Abdomen. 512x512 px. CT scan slice.
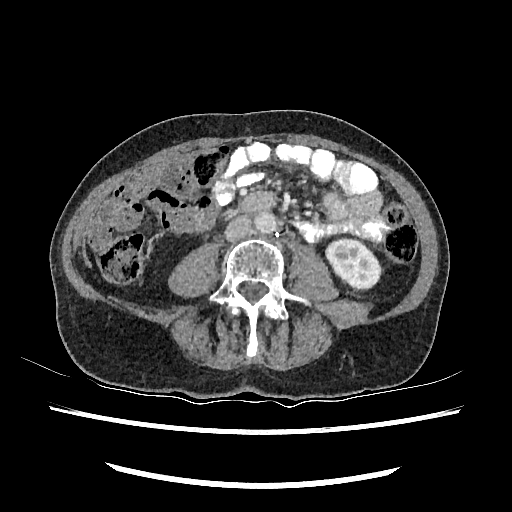 <segmentation>
  <kidney>region(327, 240, 379, 287)</kidney>
</segmentation>